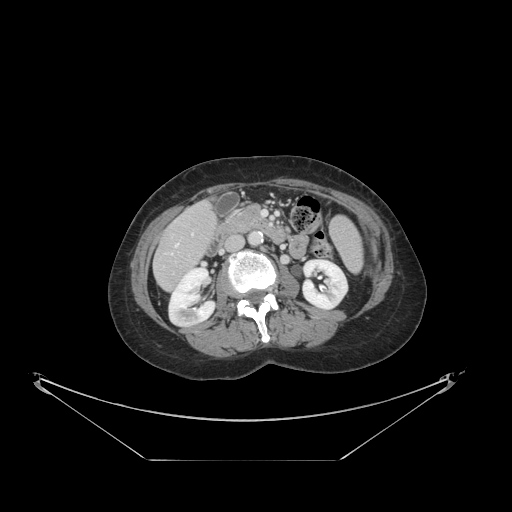

512x512; Liver; CT image

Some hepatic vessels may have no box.
{
  "hepatic_vessel": [
    "x1=170 y1=253 x2=172 y2=254",
    "x1=175 y1=243 x2=178 y2=246"
  ]
}